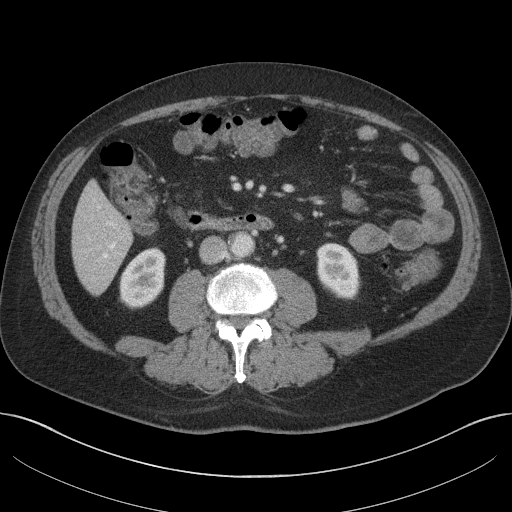

CT scan slice.
Annotated regions:
• liver: x1=72 y1=183 x2=132 y2=292
• kidney: x1=318 y1=244 x2=357 y2=296, x1=121 y1=249 x2=164 y2=305